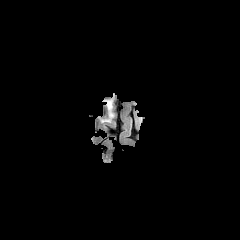
FLAIR magnetic resonance.
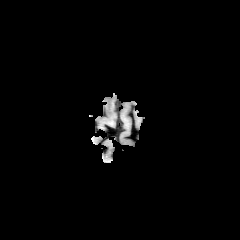
T1-weighted MR image.
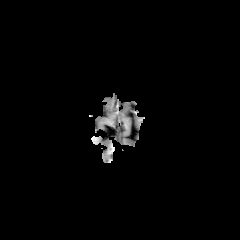
Same slice, post-contrast T1-weighted MR.
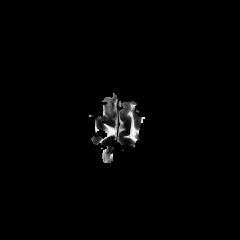
T2-weighted magnetic resonance.
The edema lies within x1=107, y1=102, x2=113, y2=117.